Liver; CT slice

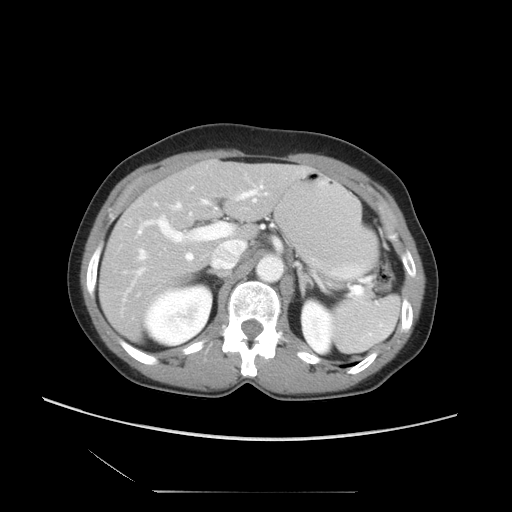
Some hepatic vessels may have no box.
<segmentation>
  <hepatic_vessel>[x1=213, y1=251, x2=215, y2=255], [x1=138, y1=249, x2=146, y2=259], [x1=234, y1=184, x2=266, y2=201], [x1=185, y1=252, x2=192, y2=260], [x1=209, y1=239, x2=212, y2=239], [x1=188, y1=212, x2=191, y2=215], [x1=137, y1=214, x2=186, y2=242], [x1=154, y1=202, x2=156, y2=205], [x1=201, y1=199, x2=208, y2=203], [x1=190, y1=186, x2=192, y2=188], [x1=171, y1=202, x2=180, y2=209], [x1=218, y1=234, x2=239, y2=244], [x1=123, y1=268, x2=143, y2=297]</hepatic_vessel>
</segmentation>